Slice index 355, CT image

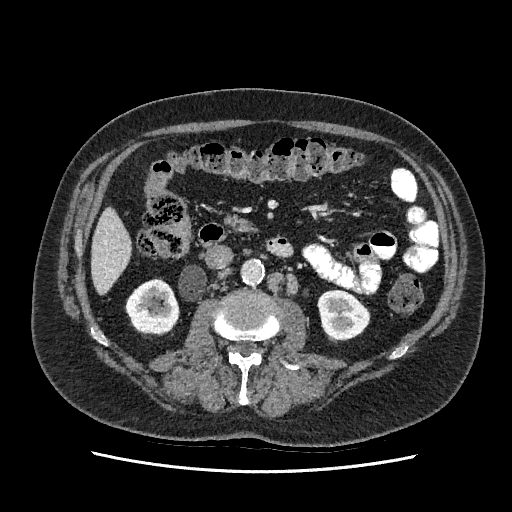

Liver — (92,208,131,293).
Kidney — (126,280,178,333), (318,291,368,338).